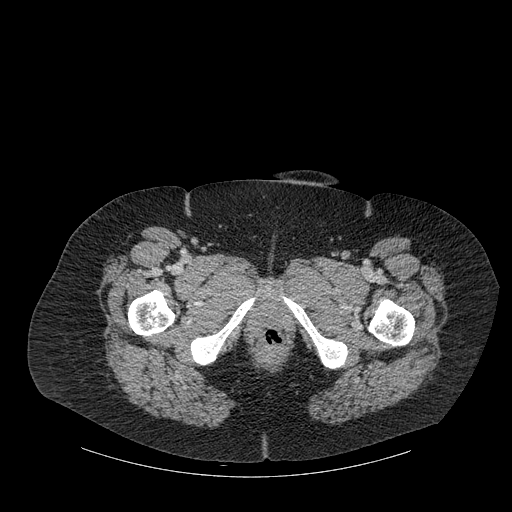
Computed tomography, Image size 512x512
Annotated regions:
- bone: box(128, 290, 174, 335); box(282, 296, 347, 368); box(191, 298, 255, 364); box(369, 299, 414, 345)